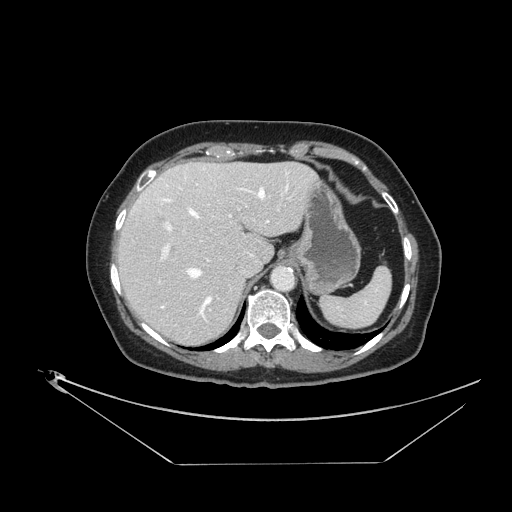

512x512 px | CT | Abdomen
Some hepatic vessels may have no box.
Hepatic vessel: bounding box <box>161,306,164,308</box>, <box>135,207,136,209</box>, <box>187,207,199,219</box>, <box>153,195,172,203</box>, <box>139,195,151,202</box>, <box>259,188,263,196</box>, <box>229,215,230,216</box>, <box>164,222,171,231</box>, <box>244,250,257,261</box>, <box>186,268,202,278</box>, <box>199,296,211,317</box>, <box>161,243,169,259</box>.